FLAIR MR.
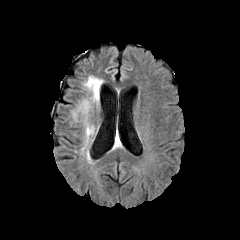
T1-weighted MRI.
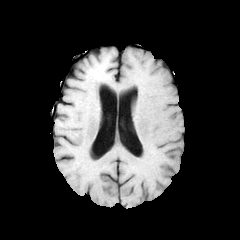
Post-contrast T1-weighted MR image.
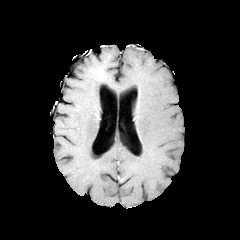
T2-weighted MR image.
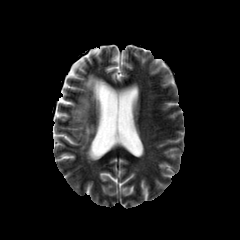
Head.
<segmentation>
  <edema>region(72, 75, 104, 159)</edema>
</segmentation>